Slice 472 of 685. CT scan slice. Image size 512x512.

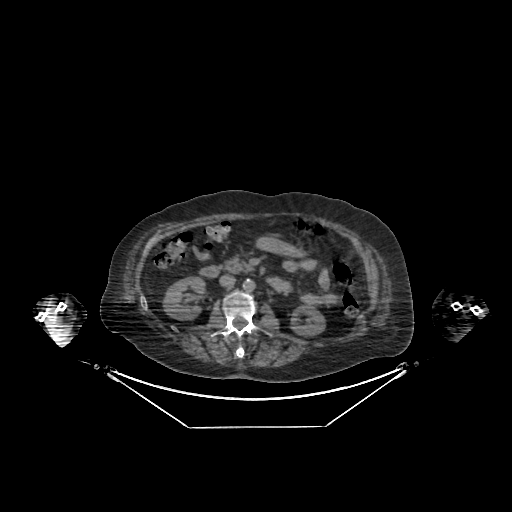 • liver: [x1=258, y1=236, x2=291, y2=245]
• kidney: [x1=290, y1=305, x2=325, y2=336], [x1=162, y1=276, x2=206, y2=320]